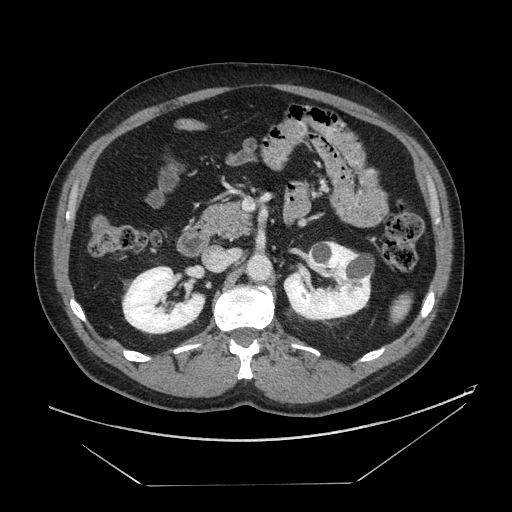

Computed tomography
pancreas:
  - rect(196, 202, 251, 238)